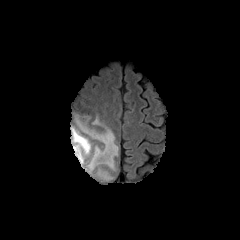
FLAIR MR image.
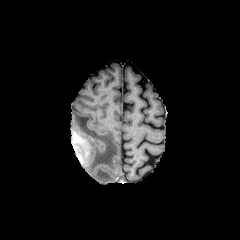
T1-weighted MRI.
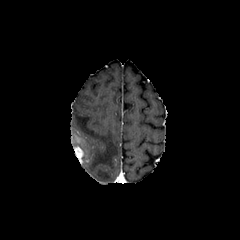
Post-contrast T1-weighted magnetic resonance of the same slice.
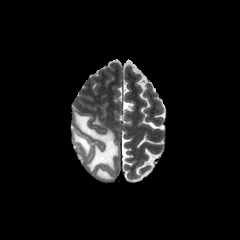
T2-weighted MR of the same slice.
Head
Enhancing tumor: 75,147,82,158.
Non-enhancing tumor core: 73,134,89,150.
Edema: 75,114,118,168; 97,171,111,179.